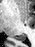 MRI slice, Hippocampus
Segmented structures:
• posterior hippocampus: (15,34,26,40)